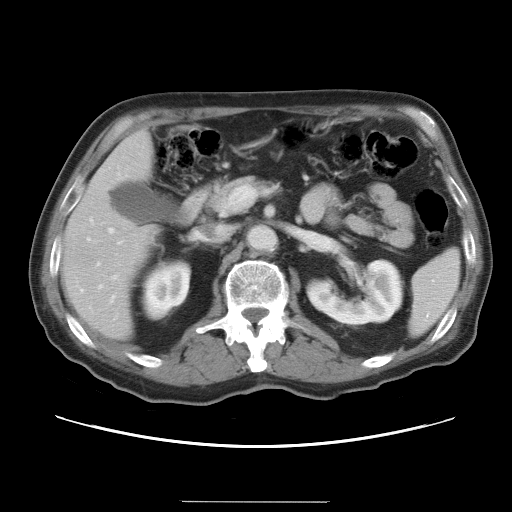 CT slice
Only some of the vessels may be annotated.
hepatic vessel: 80 289 82 292, 117 241 122 244, 108 228 113 232